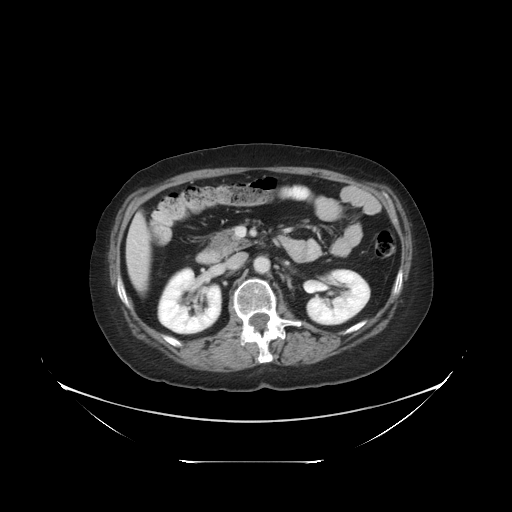
Abdomen | CT scan slice | 512x512 px
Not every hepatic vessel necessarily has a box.
{
  "hepatic_vessel": [
    "box(232, 265, 236, 267)",
    "box(221, 266, 222, 268)"
  ]
}